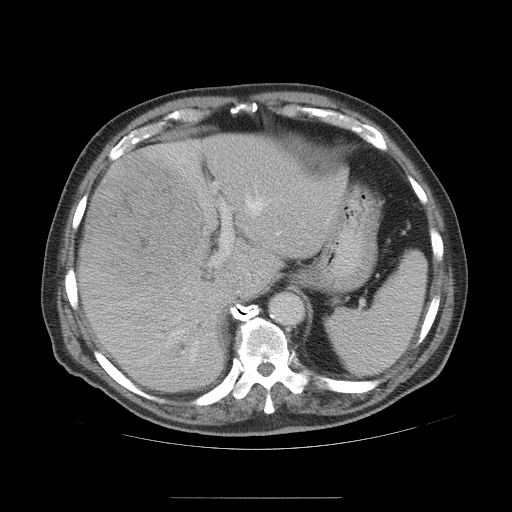
Abdomen | CT slice
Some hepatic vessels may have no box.
The liver tumor is at <box>80,155,203,302</box>. The most prominent 15 hepatic vessel regions (of 22) are bounded by <box>203,321,206,325</box>, <box>195,340,198,344</box>, <box>189,348,196,365</box>, <box>245,194,267,215</box>, <box>201,201,208,205</box>, <box>209,201,234,266</box>, <box>276,232,279,234</box>, <box>174,314,182,322</box>, <box>180,289,184,293</box>, <box>210,181,219,193</box>, <box>326,212,332,224</box>, <box>206,215,208,217</box>, <box>165,343,167,347</box>, <box>168,330,184,341</box>, <box>211,208,213,211</box>.